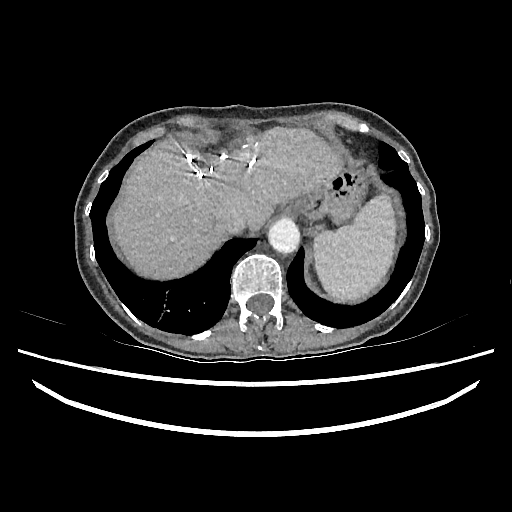 CT slice
Liver at x1=113 y1=127 x2=339 y2=278.